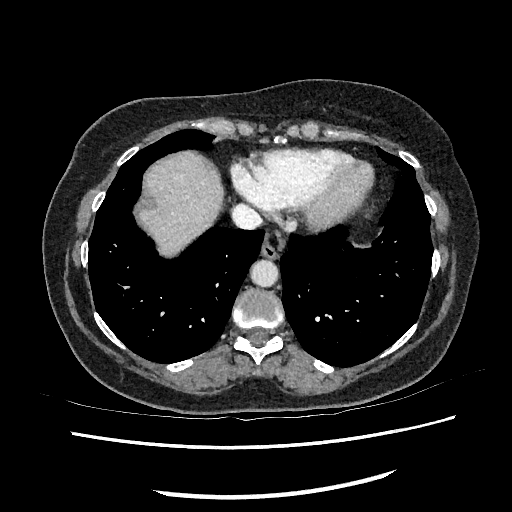 CT scan slice. Segmented structures:
* liver: (x1=139, y1=152, x2=222, y2=255)